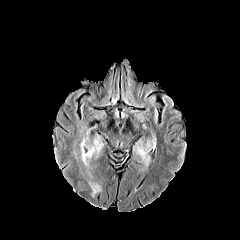
FLAIR MR.
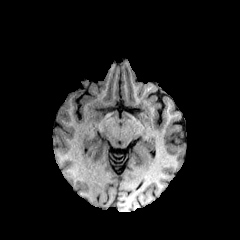
T1-weighted MR of the same slice.
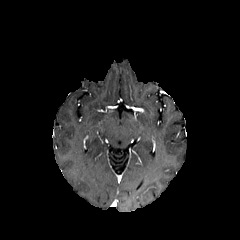
Same slice, post-contrast T1-weighted MR image.
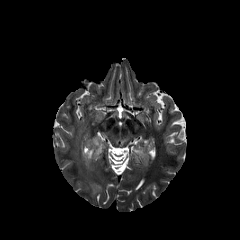
T2-weighted magnetic resonance.
Image size 240x240
edema:
  - rect(81, 141, 95, 164)
  - rect(134, 139, 152, 163)